512x512, Slice 538 of 683, CT scan slice

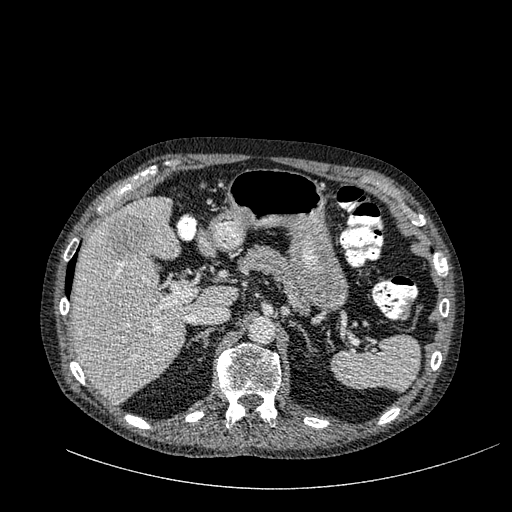
liver:
  - 70, 199, 236, 403
  - 197, 231, 215, 257
liver_lesion:
  - 104, 213, 152, 261